FLAIR MR image.
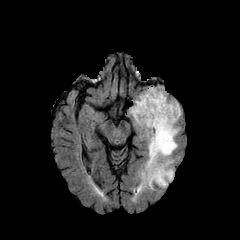
T1-weighted MR image.
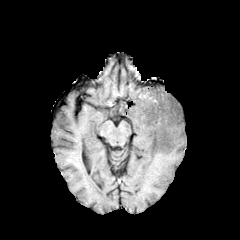
Post-contrast T1-weighted MRI.
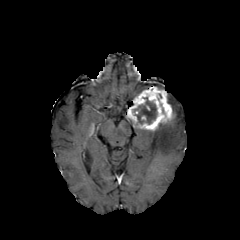
T2-weighted magnetic resonance.
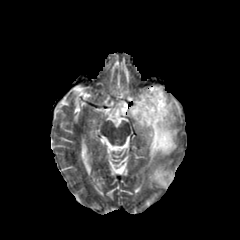
{"non-enhancing_tumor_core": [{"x1": 136, "y1": 97, "x2": 156, "y2": 122}], "enhancing_tumor": [{"x1": 127, "y1": 86, "x2": 175, "y2": 131}], "edema": [{"x1": 147, "y1": 165, "x2": 173, "y2": 186}, {"x1": 142, "y1": 98, "x2": 181, "y2": 177}]}